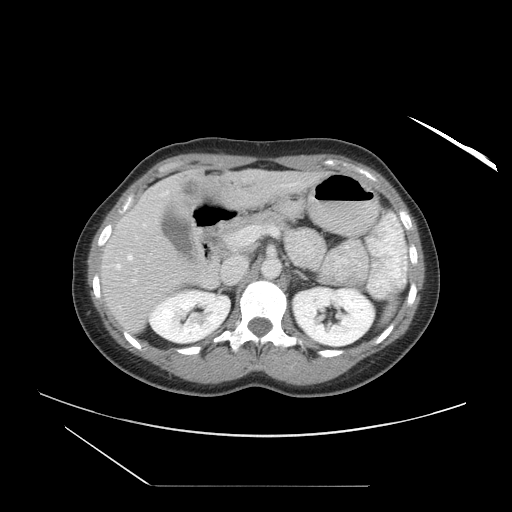 CT scan slice. 512x512 px. Abdomen.
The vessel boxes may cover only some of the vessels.
The liver tumor appears at x1=178 y1=175 x2=229 y2=199. 8 hepatic vessel regions are located at x1=143 y1=224 x2=145 y2=226, x1=232 y1=231 x2=259 y2=244, x1=223 y1=258 x2=245 y2=279, x1=128 y1=255 x2=132 y2=259, x1=116 y1=264 x2=120 y2=268, x1=133 y1=279 x2=136 y2=280, x1=161 y1=191 x2=168 y2=195, x1=281 y1=185 x2=283 y2=186.